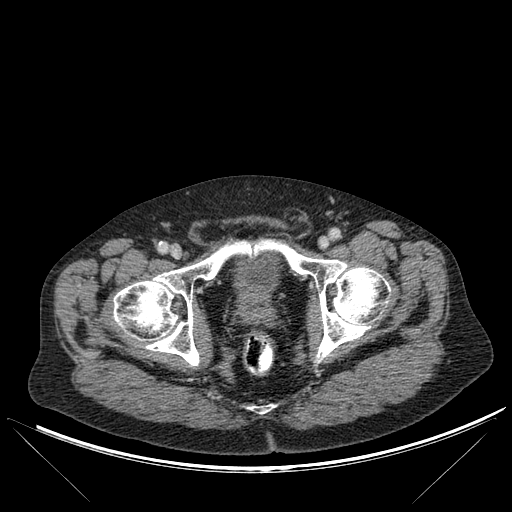
Computed tomography

Segmented structures:
* bone: bbox(251, 404, 274, 413); bbox(113, 240, 389, 365)